240x240
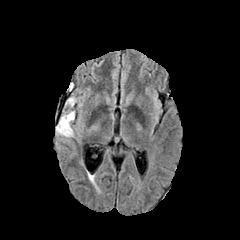
FLAIR MRI.
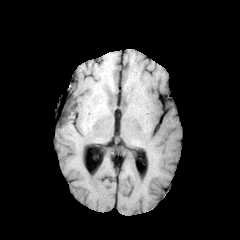
T1-weighted MRI.
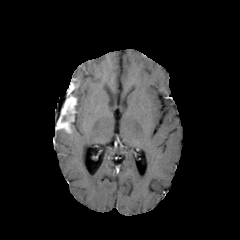
Post-contrast T1-weighted MR.
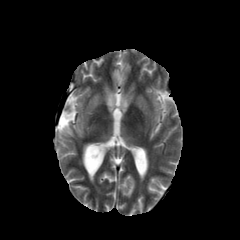
T2-weighted magnetic resonance.
Segmented structures:
* edema: (x1=56, y1=88, x2=83, y2=147)
* enhancing tumor: (x1=57, y1=94, x2=75, y2=133)